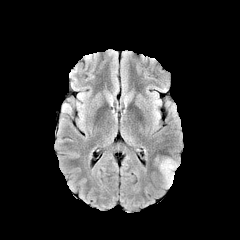
FLAIR MR.
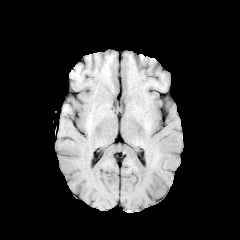
T1-weighted MR.
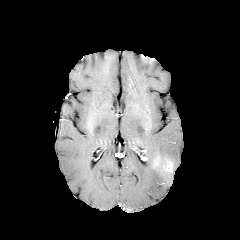
Post-contrast T1-weighted MRI.
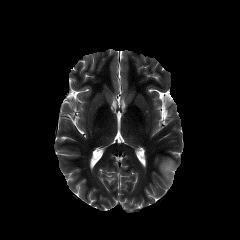
T2-weighted MR of the same slice.
Brain
{"edema": ["[x1=160, y1=158, x2=176, y2=187]"]}